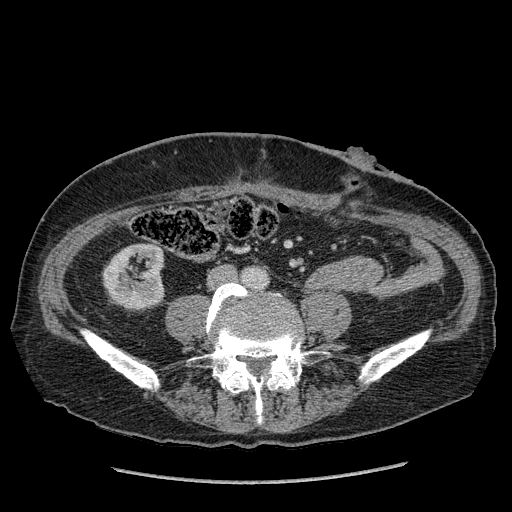 CT slice, Abdomen
The kidney is located at l=103, t=244, r=163, b=308.